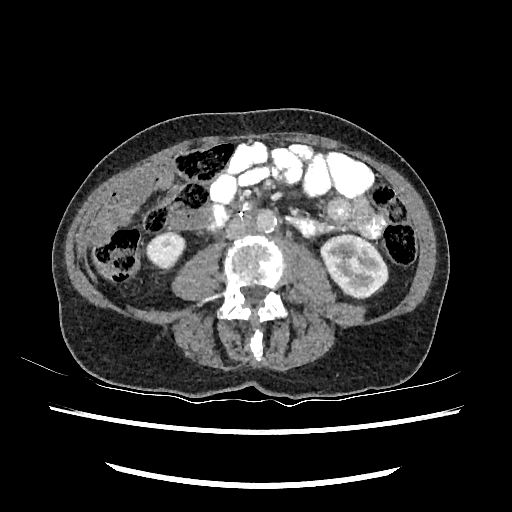

Image size 512x512. CT. Abdomen. <segmentation>
  <kidney>148:233:183:266, 321:236:387:296</kidney>
</segmentation>